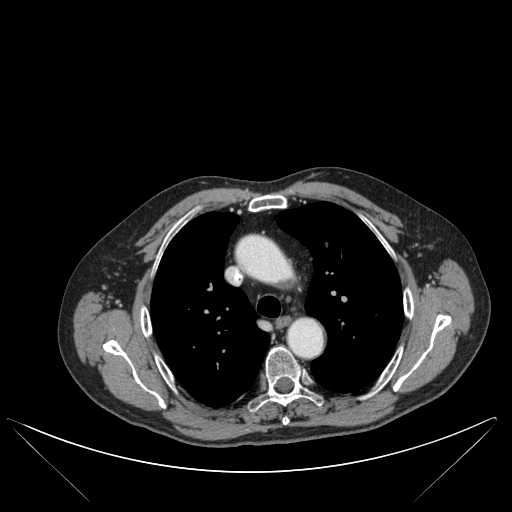
Chest, 512x512 px, CT

10 bone regions appear at box=[103, 340, 165, 407]; box=[393, 315, 450, 390]; box=[376, 230, 389, 249]; box=[157, 227, 173, 262]; box=[140, 307, 151, 336]; box=[155, 356, 173, 385]; box=[249, 195, 286, 211]; box=[403, 289, 413, 317]; box=[258, 347, 316, 406]; box=[376, 348, 402, 389]. 2 lung regions are located at box=[275, 202, 402, 392]; box=[151, 212, 279, 407].